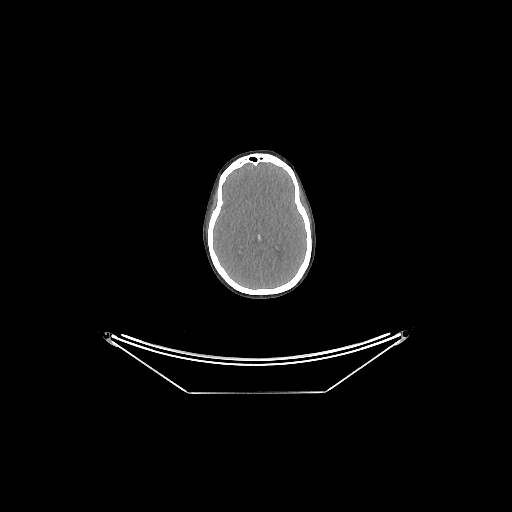 Head | CT image
<segmentation>
  <brain>213:163:306:289</brain>
</segmentation>